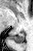

MR image
The posterior hippocampus is located at <box>9,34,24,44</box>.